512x512 px; CT; Field of view 374x374 mm 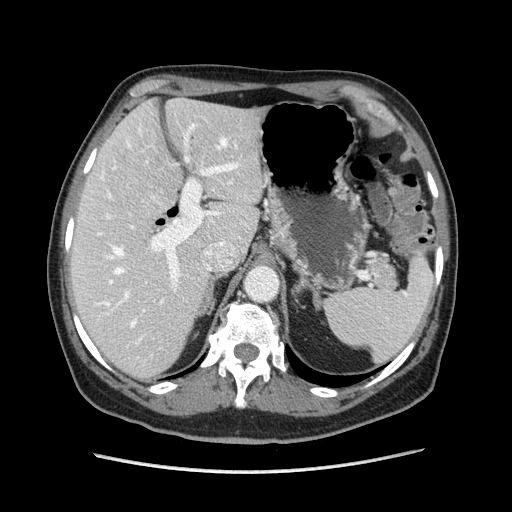

The pancreas lies within <bbox>368, 257, 397, 289</bbox>.